Image size 512x512; Slice 110 of 151; CT scan slice; Image width 421 mm
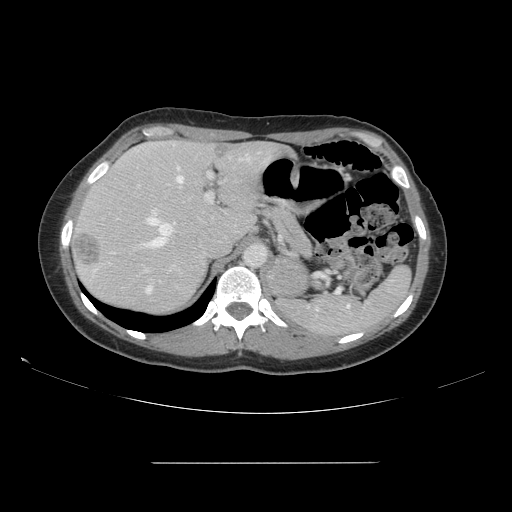

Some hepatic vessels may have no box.
Hepatic vessel = box=[144, 267, 149, 271]; box=[238, 154, 252, 162]; box=[143, 209, 175, 247]; box=[176, 174, 183, 182]; box=[92, 269, 96, 275]; box=[177, 166, 179, 170]; box=[205, 193, 212, 202]; box=[207, 172, 210, 175]; box=[146, 286, 151, 293]; box=[138, 185, 139, 187]; box=[111, 252, 114, 253].
Liver tumor = box=[74, 234, 102, 267]; box=[214, 146, 228, 158].